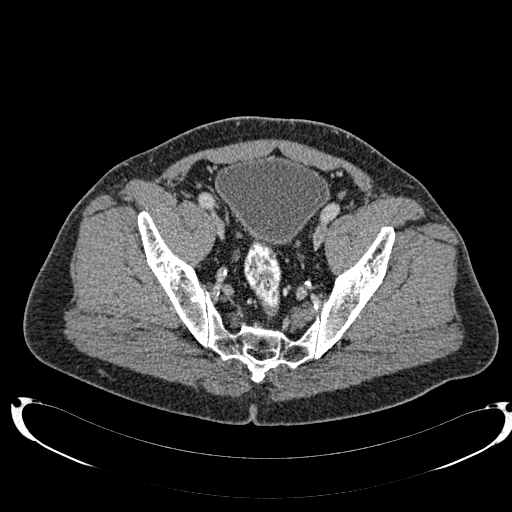 CT scan slice; Lower abdomen
The urinary bladder is at [x1=217, y1=155, x2=329, y2=245].